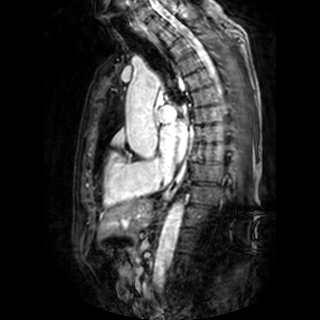 Magnetic resonance. The left atrium is bounded by box=[160, 121, 187, 163].